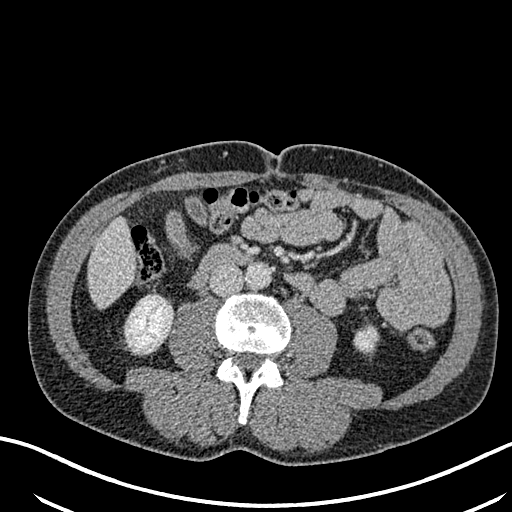

CT. Image size 512x512. Kidney = bbox=[125, 295, 172, 352]; bbox=[356, 329, 376, 349].
Liver = bbox=[88, 218, 134, 308].